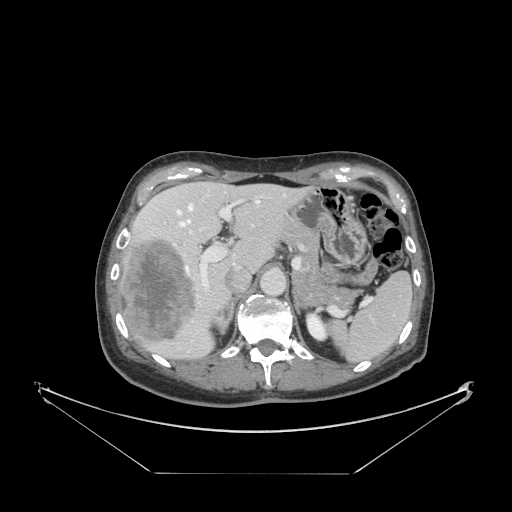

Image size 512x512, Computed tomography
Spleen = x1=335, y1=273, x2=413, y2=363.